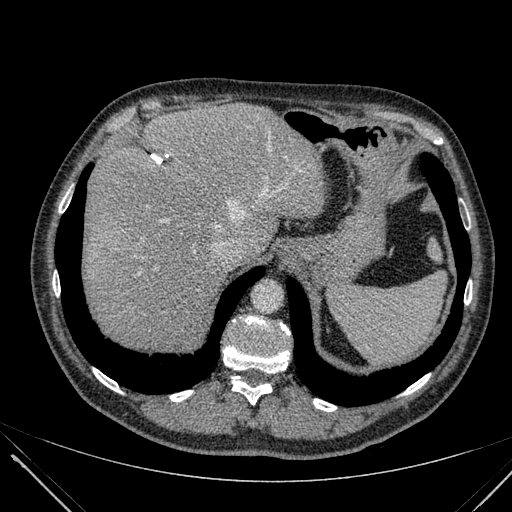

CT image
• liver: (83,103,325,350)